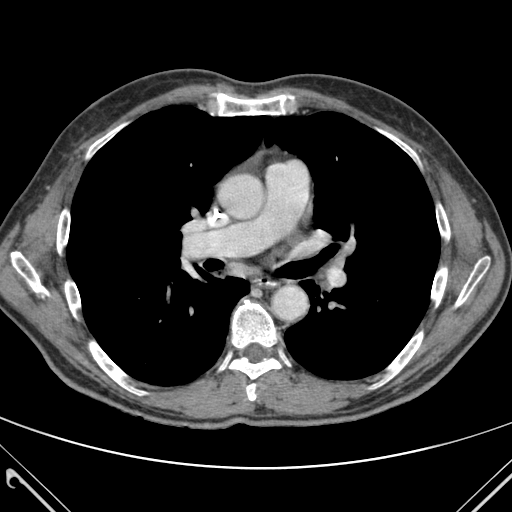
CT image. Thorax.

The lung lies within box(67, 105, 440, 385). 14 bone regions appear at box(57, 210, 69, 252); box(436, 205, 449, 239); box(220, 355, 280, 378); box(65, 282, 80, 316); box(379, 130, 417, 157); box(455, 257, 489, 306); box(246, 384, 255, 400); box(211, 93, 296, 115); box(386, 332, 422, 380); box(11, 252, 48, 294); box(90, 342, 144, 394); box(232, 300, 276, 347); box(87, 123, 126, 156); box(431, 268, 447, 305).